FLAIR MR.
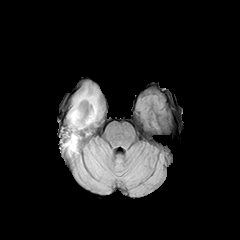
T1-weighted MR image.
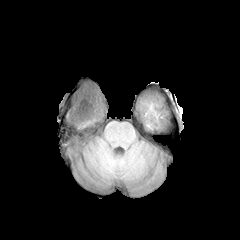
Post-contrast T1-weighted MR image.
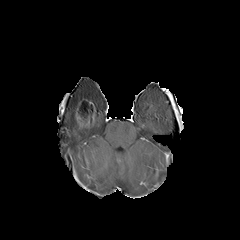
T2-weighted MR.
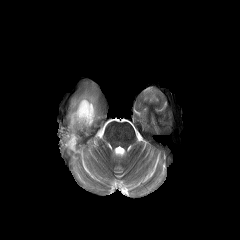
Brain. 240x240.
Edema: bounding box 64 87 100 157.
Non-enhancing tumor core: bounding box 74 98 96 121.